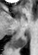 MRI | Medial temporal lobe | Image size 38x55
Posterior hippocampus: bounding box x1=13, y1=35, x2=28, y2=47.